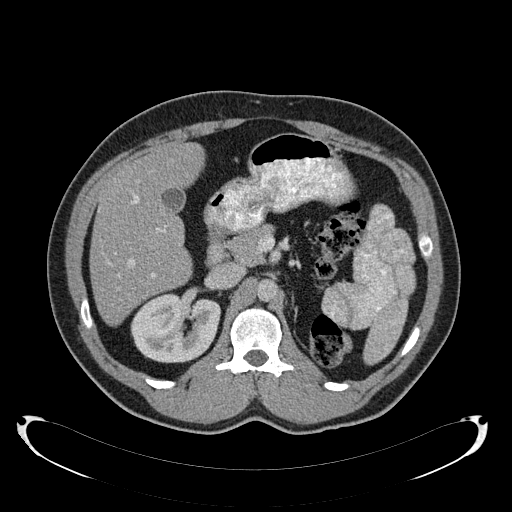
CT

The liver is at (left=90, top=143, right=202, bottom=324). The kidney is bounded by (left=131, top=291, right=220, bottom=362).